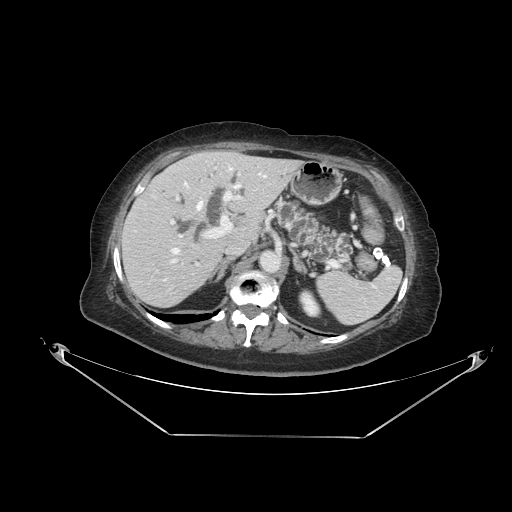
Computed tomography, 512x512, Abdomen

pancreas: x1=277, y1=201, x2=352, y2=270